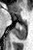
33x50. MR. The anterior hippocampus is bounded by l=14, t=16, r=15, b=19. The posterior hippocampus lies within l=12, t=25, r=25, b=39.